CT image; Slice index 96
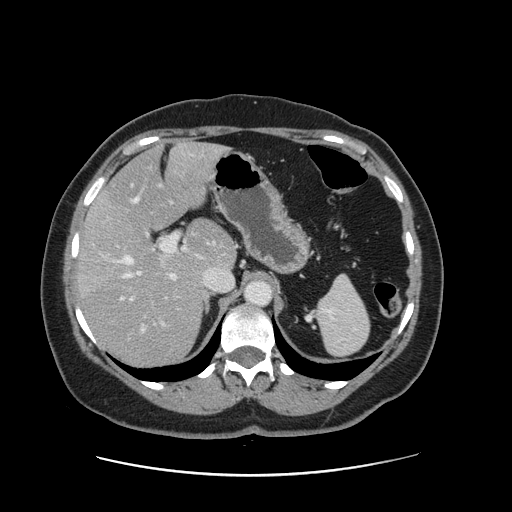

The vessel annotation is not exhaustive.
hepatic vessel: 121,297,123,299; 137,271,140,274; 141,324,145,332; 146,233,148,235; 170,274,175,278; 115,256,132,263; 185,248,187,249; 199,255,201,257; 161,322,163,324; 125,273,131,277; 131,297,134,299; 152,248,154,249